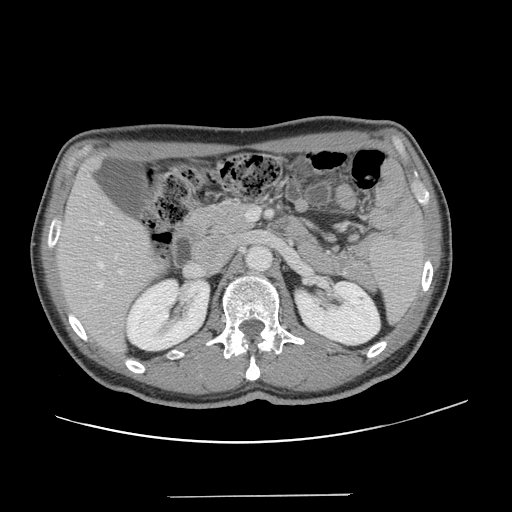
CT image; 512x512 px
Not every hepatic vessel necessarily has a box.
<segmentation>
  <hepatic_vessel>[118, 269, 121, 272], [96, 282, 101, 287], [98, 262, 103, 266], [99, 221, 102, 225], [96, 236, 98, 239], [115, 255, 117, 258], [84, 195, 85, 196]</hepatic_vessel>
</segmentation>